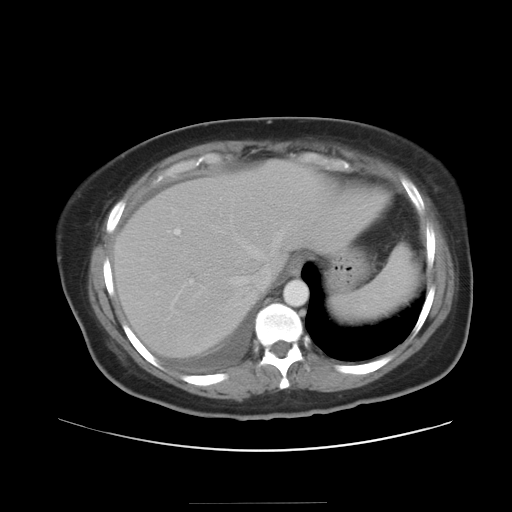

Liver | CT image | Image size 512x512
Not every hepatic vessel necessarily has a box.
hepatic_vessel:
  - <bbox>236, 238, 264, 258</bbox>
  - <bbox>274, 230, 283, 246</bbox>
  - <bbox>252, 268, 270, 288</bbox>
  - <bbox>230, 277, 249, 285</bbox>